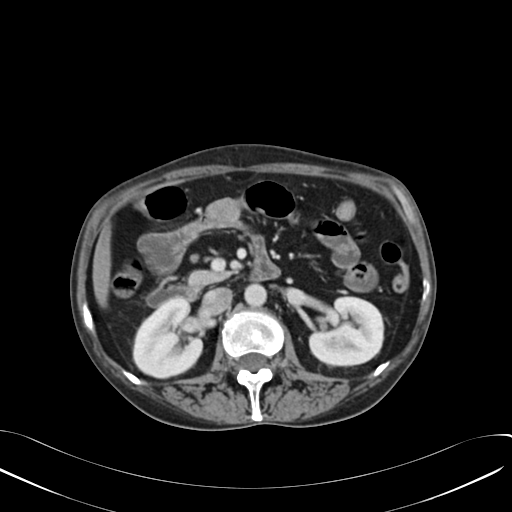 Computed tomography
Liver at 92 224 110 305.
Kidney at 310 297 382 364, 134 299 201 376.